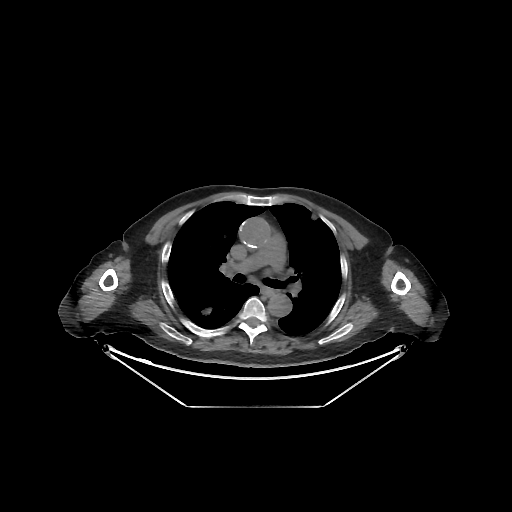
CT | 512x512

{"lung": ["167:201:341:336"], "bone": ["162:281:173:305", "328:296:344:322", "318:323:352:343", "182:320:224:336", "161:323:191:343", "99:269:117:290", "391:272:410:295", "237:297:268:343", "341:258:346:275", "162:243:169:260", "246:196:272:205"]}